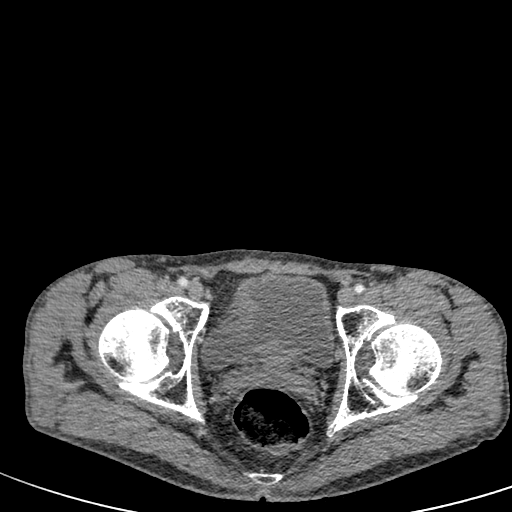
Lower abdomen; Image size 512x512; CT slice

Urinary bladder — 201:273:334:370.